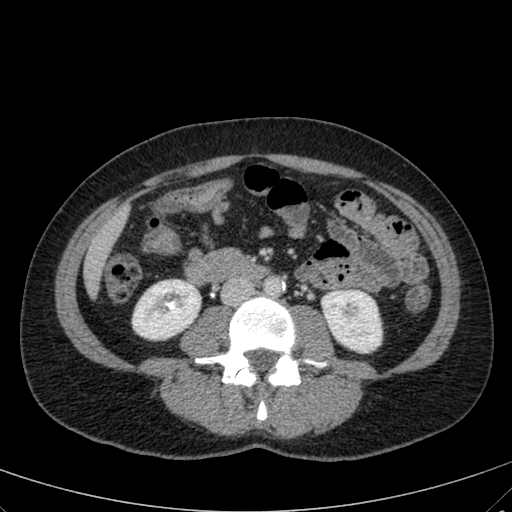

CT image
Kidney at x1=322 y1=290 x2=381 y2=352, x1=133 y1=280 x2=199 y2=338.
Liver at x1=84 y1=208 x2=124 y2=297.